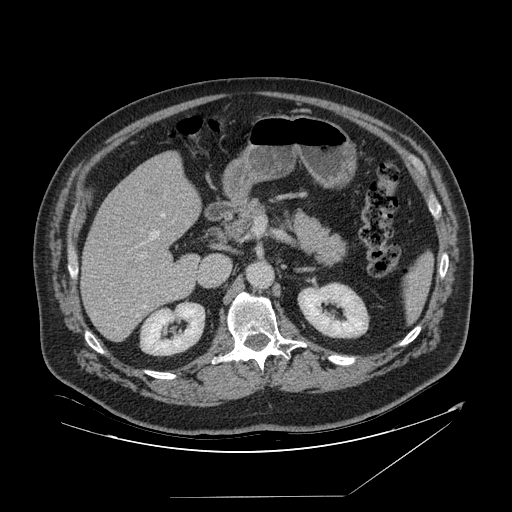

Abdomen; CT image

Segmented structures:
* spleen: (402, 254, 432, 322)